FLAIR MRI.
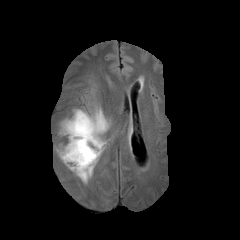
T1-weighted MRI.
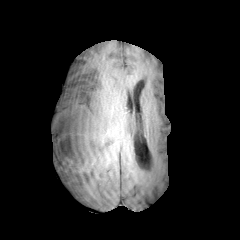
Post-contrast T1-weighted MRI.
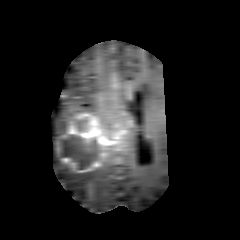
T2-weighted MR image.
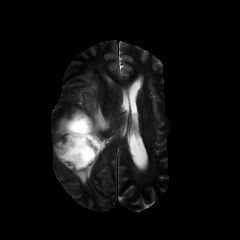
240x240 | Head
{
  "enhancing_tumor": [
    {"x1": 67, "y1": 114, "x2": 106, "y2": 159},
    {"x1": 79, "y1": 162, "x2": 101, "y2": 172}
  ],
  "edema": [
    {"x1": 57, "y1": 107, "x2": 110, "y2": 136},
    {"x1": 54, "y1": 145, "x2": 92, "y2": 183}
  ],
  "non-enhancing_tumor_core": [
    {"x1": 56, "y1": 118, "x2": 106, "y2": 174}
  ]
}